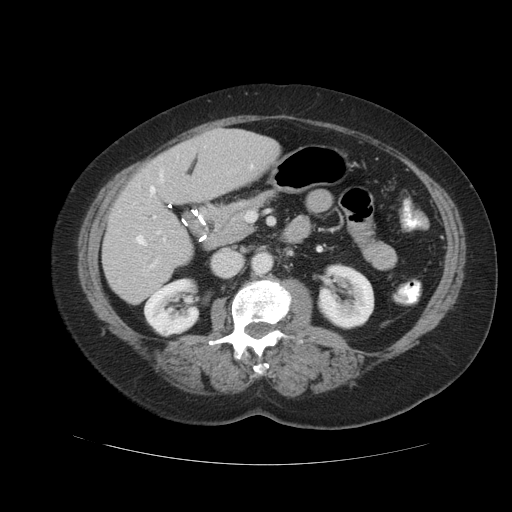 Image size 512x512 | CT image | Liver

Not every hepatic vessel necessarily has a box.
Findings:
• hepatic vessel: bbox=[163, 238, 165, 240]; bbox=[150, 187, 154, 192]; bbox=[137, 236, 145, 244]; bbox=[157, 231, 159, 233]; bbox=[160, 173, 162, 181]; bbox=[251, 166, 252, 167]